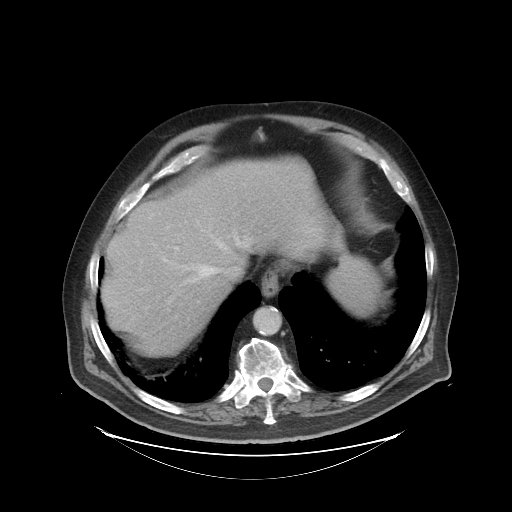

Abdomen | CT

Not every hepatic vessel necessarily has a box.
hepatic vessel: left=161, top=256, right=215, bottom=282; left=202, top=229, right=226, bottom=248; left=175, top=247, right=178, bottom=249; left=167, top=308, right=168, bottom=310; left=233, top=229, right=250, bottom=247; left=166, top=290, right=183, bottom=304